Abdomen. CT. Slice index 54.

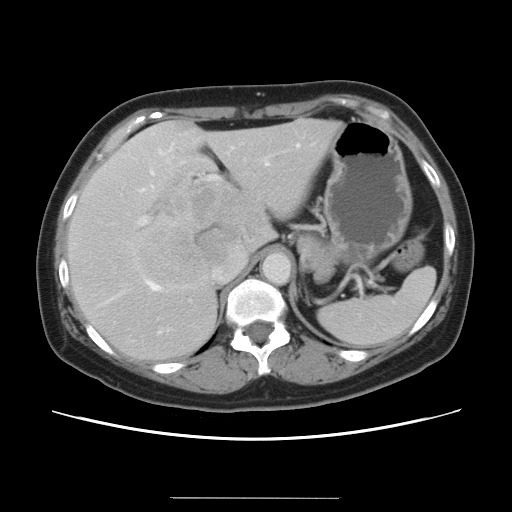
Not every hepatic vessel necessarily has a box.
The liver tumor is at <bbox>136, 184, 262, 284</bbox>. 14 hepatic vessel regions are located at <bbox>150, 171, 152, 173</bbox>, <bbox>158, 331, 161, 333</bbox>, <bbox>263, 156, 269, 165</bbox>, <bbox>167, 329, 170, 331</bbox>, <bbox>207, 176, 218, 180</bbox>, <bbox>139, 217, 147, 225</bbox>, <bbox>140, 189, 143, 191</bbox>, <bbox>230, 147, 232, 150</bbox>, <bbox>147, 281, 159, 290</bbox>, <bbox>296, 145, 298, 147</bbox>, <bbox>193, 138, 200, 143</bbox>, <bbox>212, 269, 219, 278</bbox>, <bbox>105, 296, 117, 303</bbox>, <bbox>150, 186, 152, 188</bbox>.